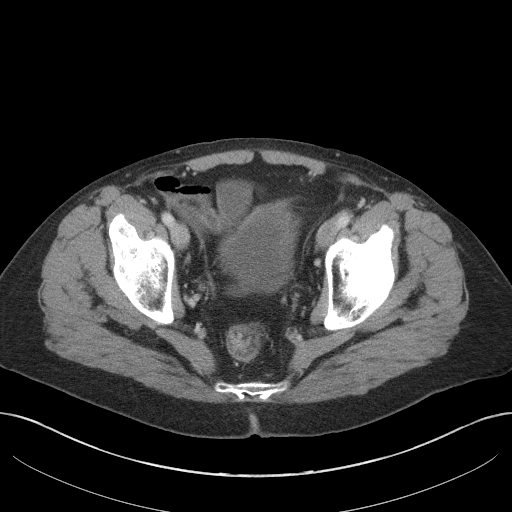 CT scan slice. 512x512. Pelvis. urinary bladder: x1=215 y1=202 x2=297 y2=294